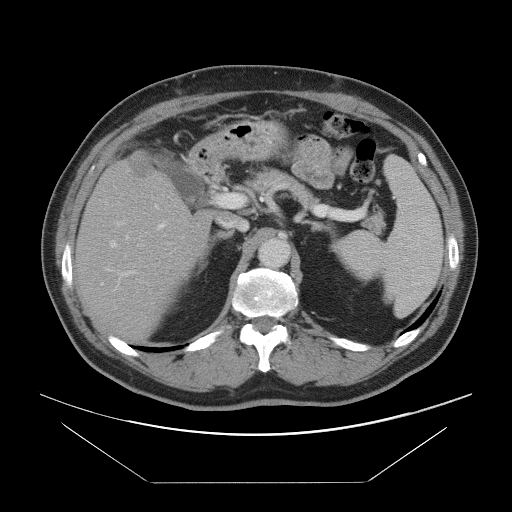

Computed tomography
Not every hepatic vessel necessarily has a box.
Segmented structures:
- hepatic vessel: box=[158, 223, 164, 227]; box=[117, 271, 133, 286]; box=[117, 221, 122, 224]; box=[155, 205, 158, 207]
- liver tumor: box=[128, 158, 152, 177]